Image width 436 mm; CT scan slice
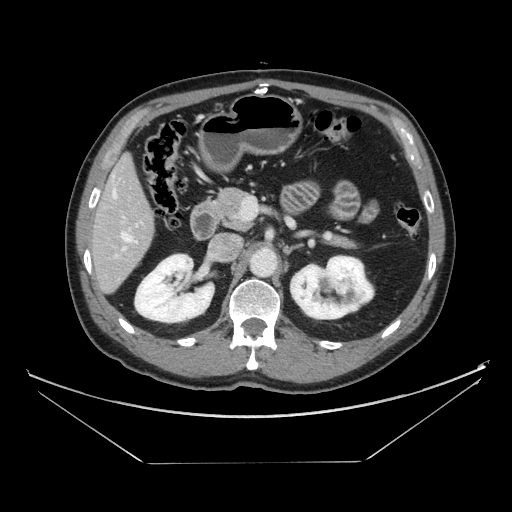

<segmentation>
  <pancreas>(x1=330, y1=235, x2=356, y2=248), (x1=216, y1=188, x2=245, y2=229)</pancreas>
</segmentation>